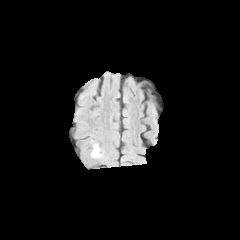
FLAIR MR image.
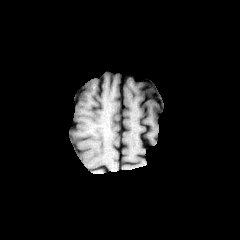
T1-weighted MR image of the same slice.
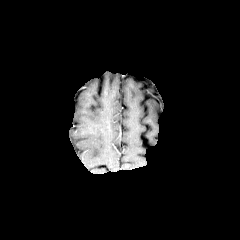
Same slice, post-contrast T1-weighted MR.
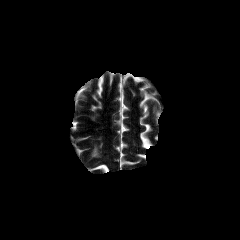
T2-weighted MR.
Brain
edema: {"x1": 91, "y1": 145, "x2": 99, "y2": 157}